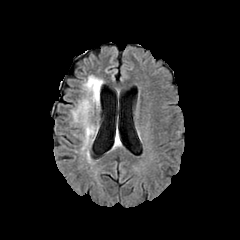
FLAIR MR image.
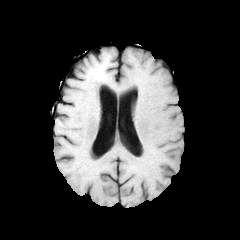
T1-weighted MR of the same slice.
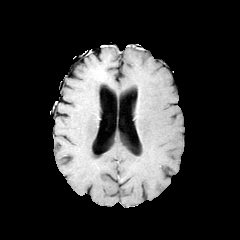
Post-contrast T1-weighted MR image of the same slice.
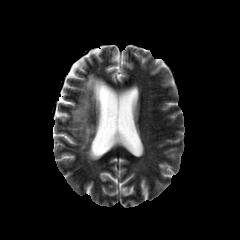
Same slice, T2-weighted magnetic resonance.
240x240 px, Head
{
  "edema": [
    {"x1": 71, "y1": 74, "x2": 103, "y2": 159}
  ]
}